Slice 116/155. Field of view 240x240 mm.
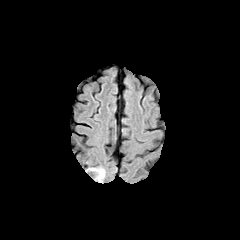
FLAIR MRI.
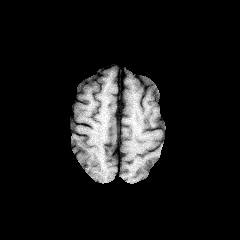
T1-weighted MRI of the same slice.
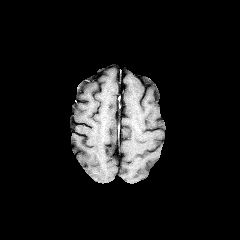
Post-contrast T1-weighted MRI.
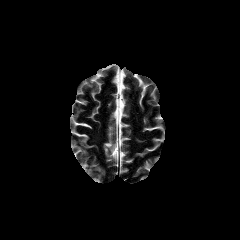
T2-weighted magnetic resonance.
Segmented structures:
* edema: 88 166 105 180